MR | 35x44
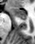 Annotated regions:
- posterior hippocampus: box=[22, 19, 25, 20]
- anterior hippocampus: box=[9, 6, 26, 18]